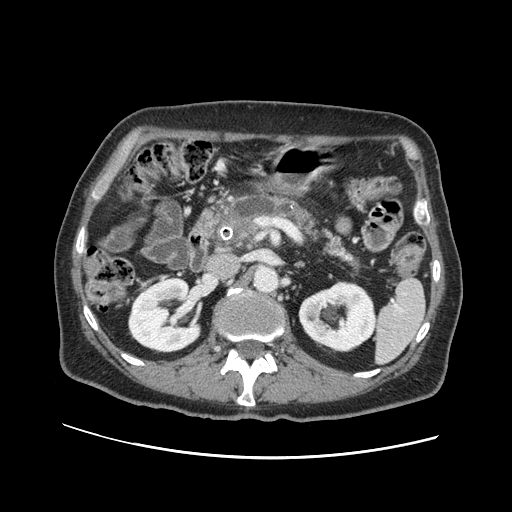 512x512 px | CT
The pancreas lies within (x1=202, y1=193, x2=363, y2=277).